FLAIR MR image.
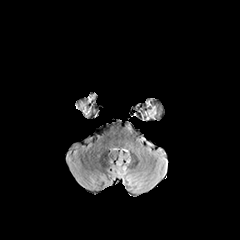
T1-weighted MR image.
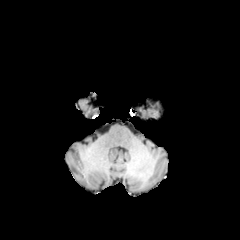
Post-contrast T1-weighted MRI.
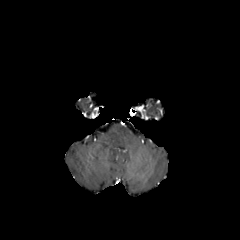
T2-weighted magnetic resonance.
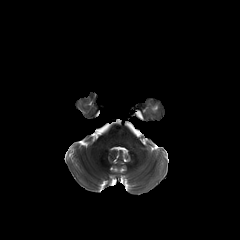
The edema lies within [x1=145, y1=100, x2=157, y2=118].